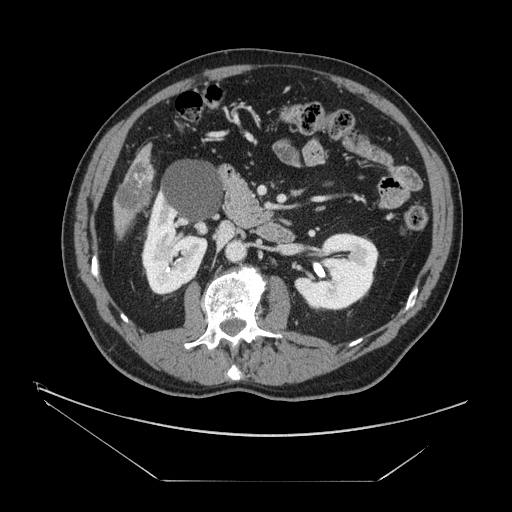
Image size 512x512. Liver. Computed tomography.

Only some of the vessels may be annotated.
liver_tumor:
  - bbox=[118, 166, 151, 209]